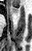
MR image.
anterior_hippocampus:
  - (10, 7, 17, 12)